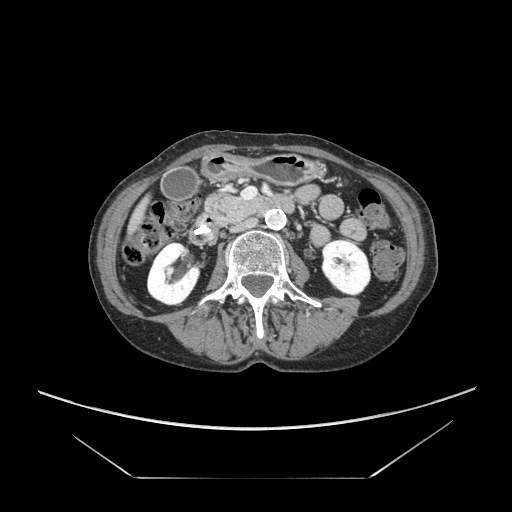 Image size 512x512 | Abdomen | CT scan slice
Pancreas: rect(201, 191, 267, 229).